Computed tomography

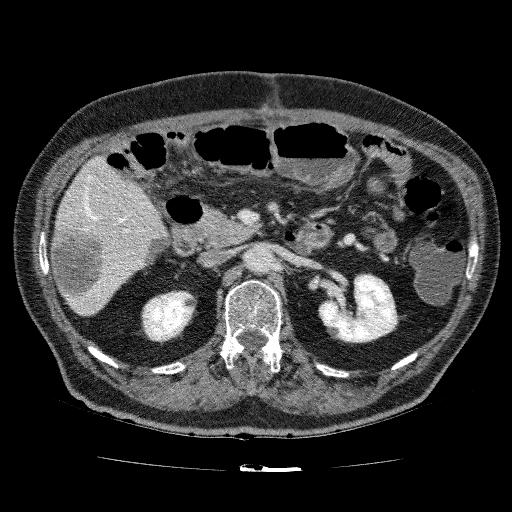

{"liver": ["bbox=[54, 154, 168, 316]"], "liver_lesion": ["bbox=[51, 224, 107, 300]", "bbox=[141, 232, 168, 266]"], "kidney": ["bbox=[142, 291, 193, 341]", "bbox=[319, 274, 397, 342]"]}